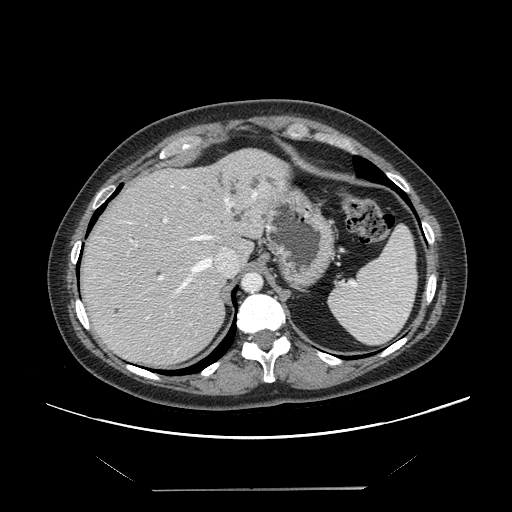 Liver, CT image
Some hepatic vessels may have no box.
hepatic vessel: 145,317,149,317; 126,221,131,223; 163,217,167,222; 186,234,214,241; 130,240,137,246; 158,276,163,280; 174,248,237,293; 223,195,234,212; 247,182,267,202